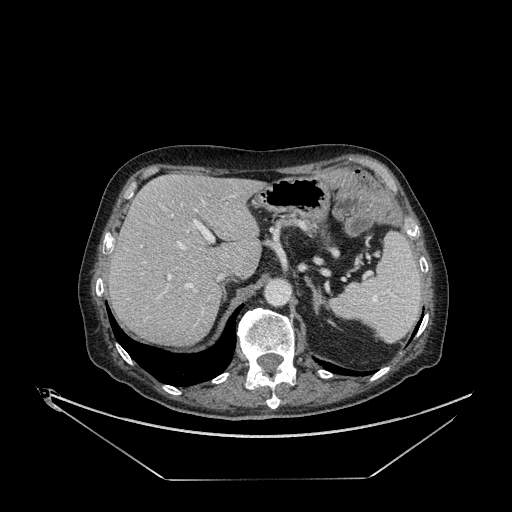 CT image. Liver. <segmentation>
  <liver>bbox=[109, 174, 262, 346]</liver>
</segmentation>